Brain.
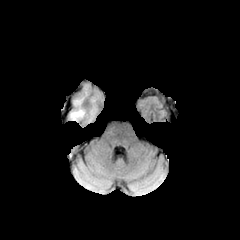
FLAIR magnetic resonance.
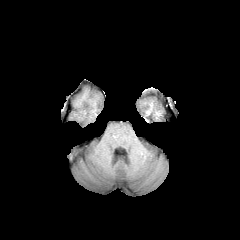
T1-weighted magnetic resonance of the same slice.
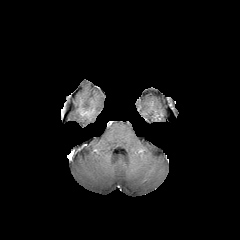
Post-contrast T1-weighted magnetic resonance of the same slice.
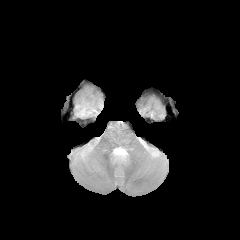
T2-weighted magnetic resonance.
Edema: bounding box left=71, top=99, right=94, bottom=118.